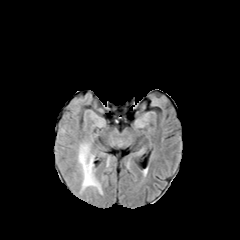
FLAIR MR image.
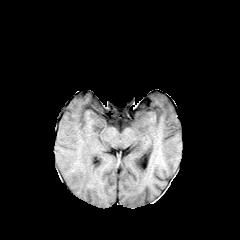
T1-weighted MR image.
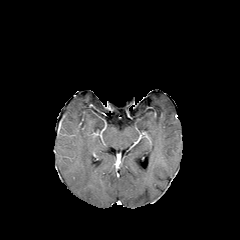
Post-contrast T1-weighted MR image of the same slice.
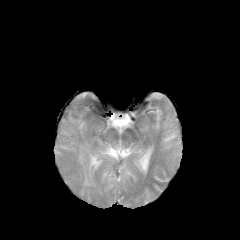
T2-weighted MR image.
Brain.
<segmentation>
  <edema>77,144,101,193</edema>
</segmentation>